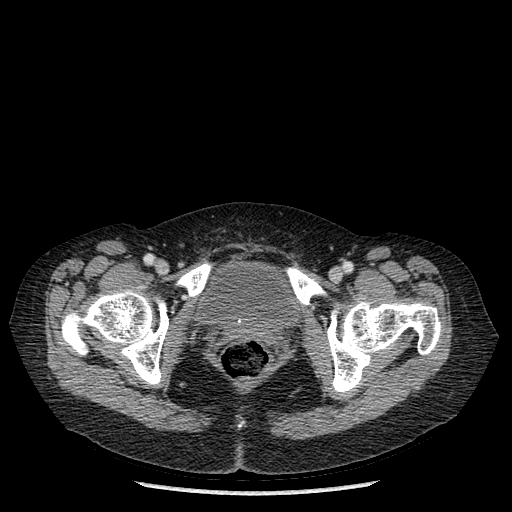 Lower abdomen | Computed tomography | 512x512 px
Urinary bladder — <box>195,261,302,341</box>.
Bone — <box>327,300,441,395</box>, <box>286,267,326,304</box>, <box>61,289,168,386</box>, <box>176,263,211,297</box>.